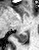
MRI slice
The posterior hippocampus lies within (15,30,28,43).